CT; Slice 57 of 111
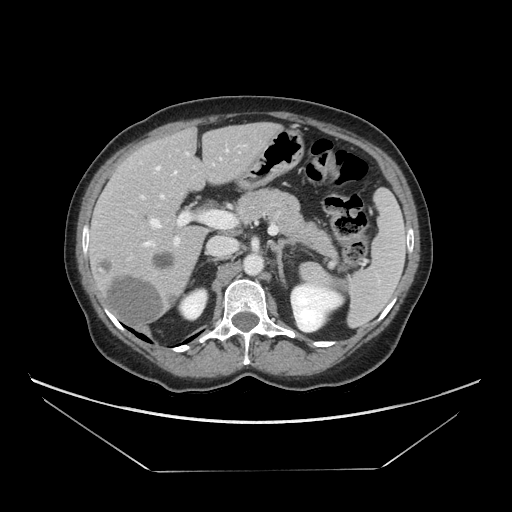 • pancreas: <bbox>235, 188, 334, 254</bbox>